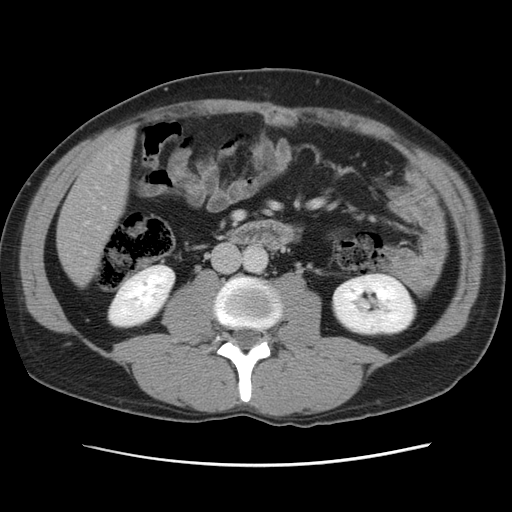
CT slice.

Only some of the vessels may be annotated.
Hepatic vessel — region(98, 227, 99, 228); region(84, 252, 86, 254); region(108, 167, 110, 171).